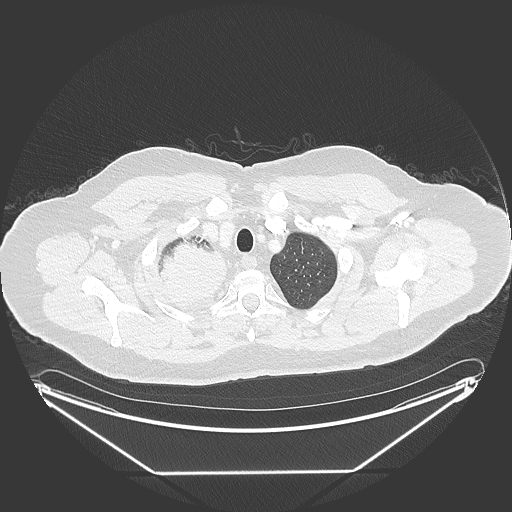
Computed tomography; Lung
The lung tumor is at l=158, t=235, r=226, b=307.